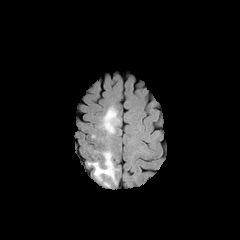
FLAIR MR.
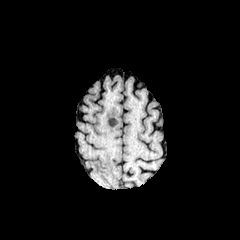
T1-weighted MR image of the same slice.
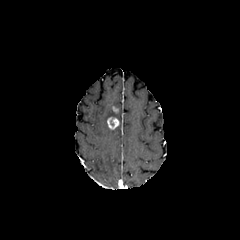
Same slice, post-contrast T1-weighted MR image.
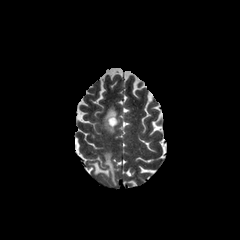
T2-weighted magnetic resonance.
240x240 px.
edema: box=[87, 151, 116, 183]; box=[99, 106, 114, 134] | enhancing tumor: box=[107, 117, 120, 128]